Slice index 122
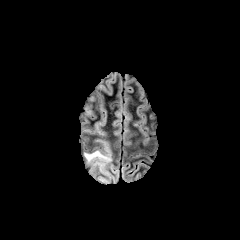
FLAIR MR.
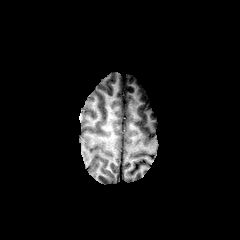
T1-weighted MR of the same slice.
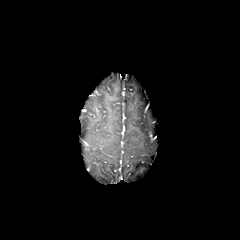
Post-contrast T1-weighted MRI.
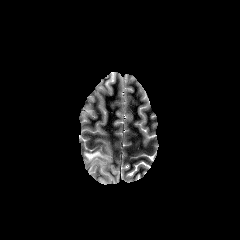
T2-weighted MR.
{
  "edema": [
    "[x1=85, y1=148, x2=111, y2=171]"
  ]
}